Image size 240x240, Brain
FLAIR MR image.
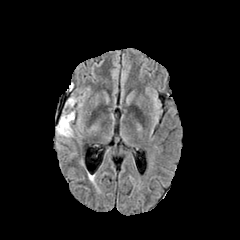
T1-weighted MR.
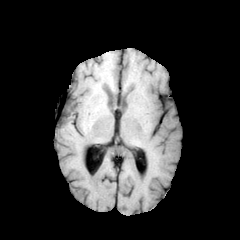
Post-contrast T1-weighted MR.
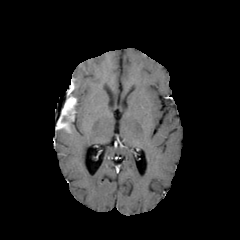
T2-weighted MRI.
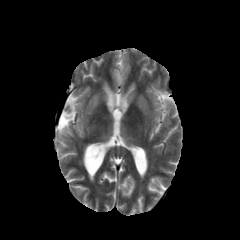
Edema = x1=56 y1=107 x2=83 y2=145.
Enhancing tumor = x1=56 y1=95 x2=75 y2=133.